Liver; Slice index 207; CT

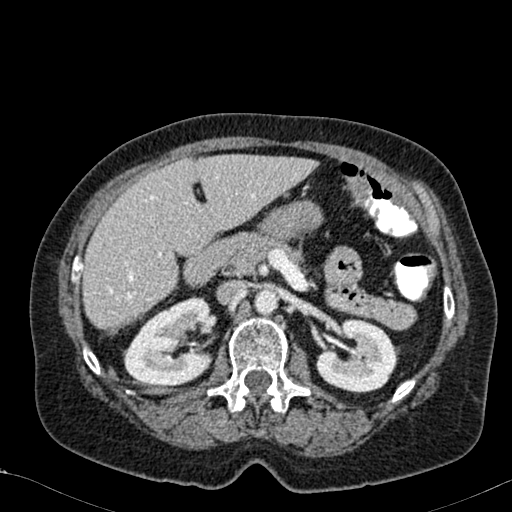 Annotated regions:
• liver: (left=83, top=156, right=317, bottom=328)
• kidney: (left=314, top=320, right=396, bottom=391), (left=125, top=298, right=214, bottom=385)